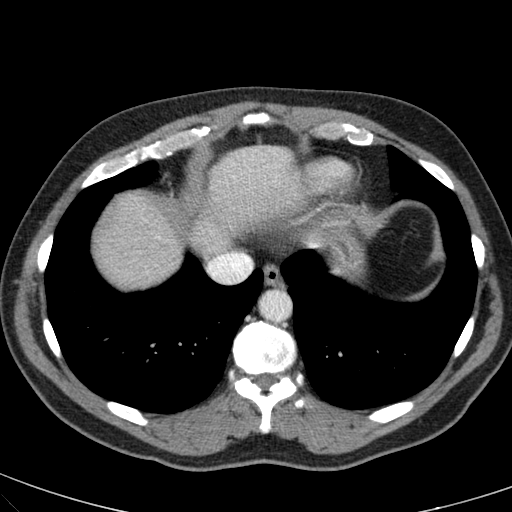 CT slice

{"liver": ["96:147:301:284", "310:222:336:228"]}